Computed tomography; Abdomen 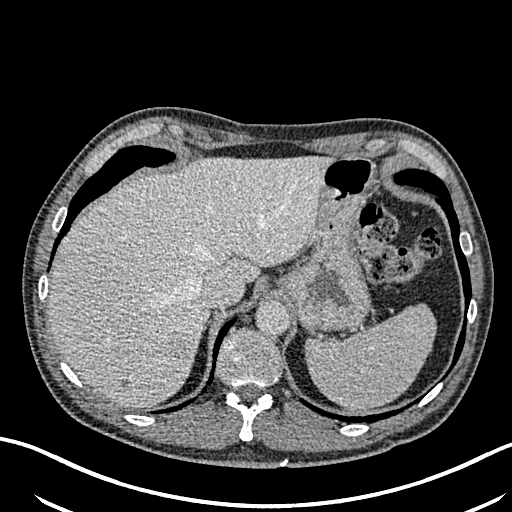 Focal liver lesion: bounding box bbox(167, 341, 188, 356).
Liver: bounding box bbox(46, 155, 333, 407).